CT image; Image size 512x512 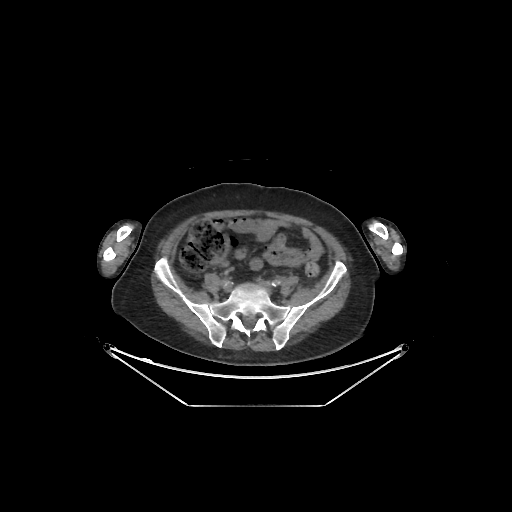 bone: region(392, 242, 402, 255); region(369, 222, 388, 239); region(155, 258, 346, 349); region(103, 247, 115, 261); region(116, 225, 131, 241)